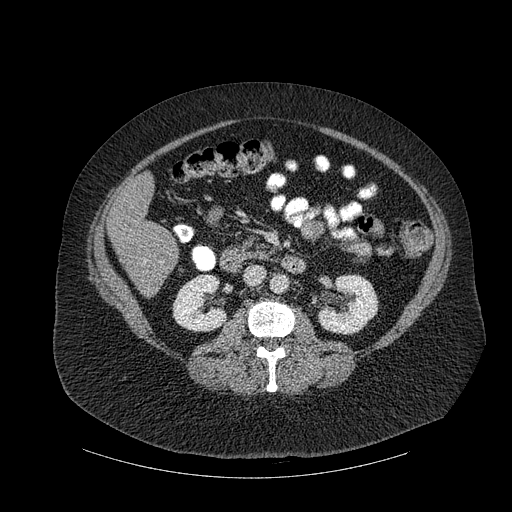
CT slice
Liver: (left=108, top=174, right=178, bottom=295).
Bone: (left=257, top=347, right=285, bottom=391), (left=248, top=302, right=294, bottom=336).
Kidney: (left=173, top=275, right=225, bottom=330), (left=319, top=275, right=377, bottom=333).